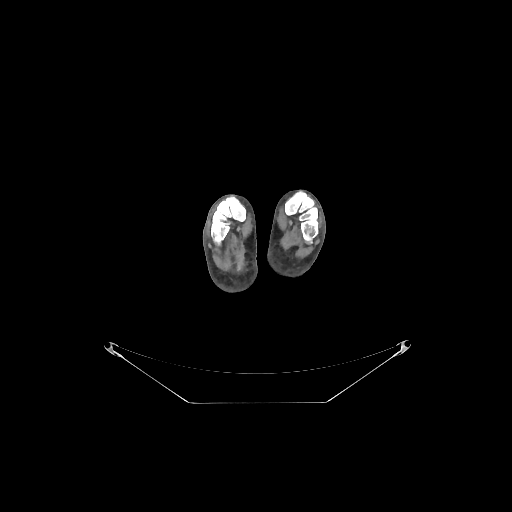
CT image
2 bone regions are bounded by x1=285, y1=191, x2=318, y2=240; x1=211, y1=196, x2=245, y2=244.